Slice 108/155. 240x240. Field of view 240x240 mm.
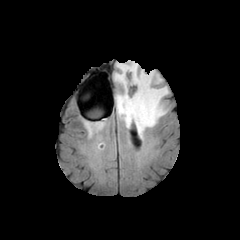
FLAIR MRI.
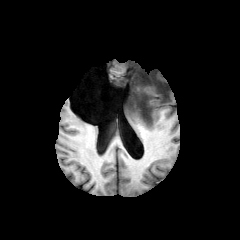
T1-weighted MR image.
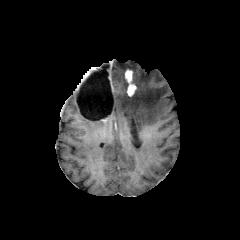
Post-contrast T1-weighted MR.
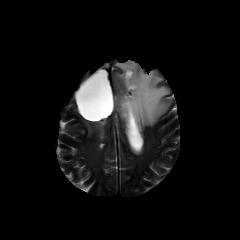
T2-weighted MRI of the same slice.
Enhancing tumor: x1=125, y1=70, x2=135, y2=95.
Edema: x1=113, y1=61, x2=168, y2=139.
Non-enhancing tumor core: x1=120, y1=70, x2=137, y2=99.